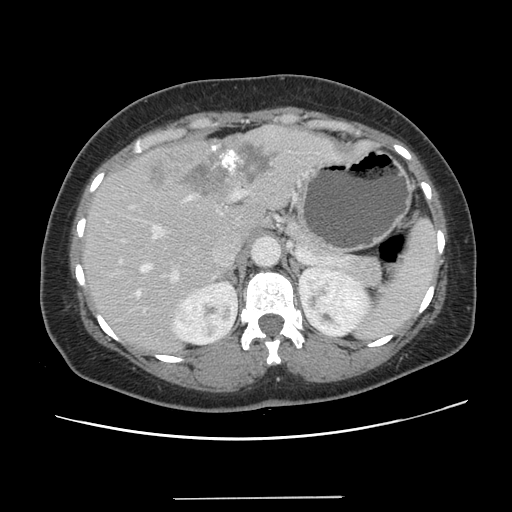 512x512 px, Liver, CT slice

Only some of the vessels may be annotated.
The liver tumor is at (146,142,278,194). 9 hepatic vessel regions appear at (144,308,145,310), (152,226,162,238), (234,191,245,197), (136,291,140,296), (130,206,132,207), (186,196,192,200), (119,259,121,262), (141,264,150,271), (170,272,177,281).